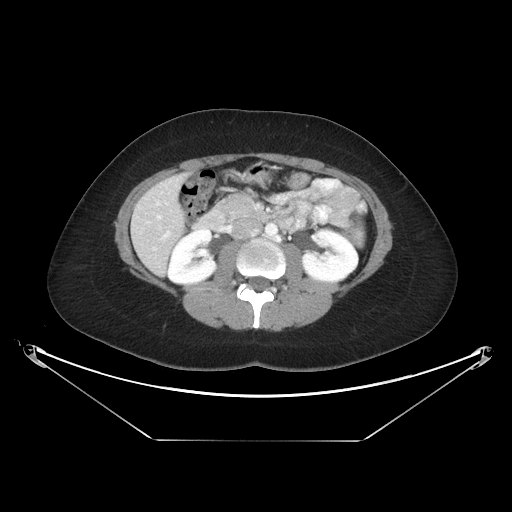 Abdomen | CT slice
Pancreas = [216, 194, 256, 221].